Abdomen | Field of view 407x407 mm | 512x512 | CT 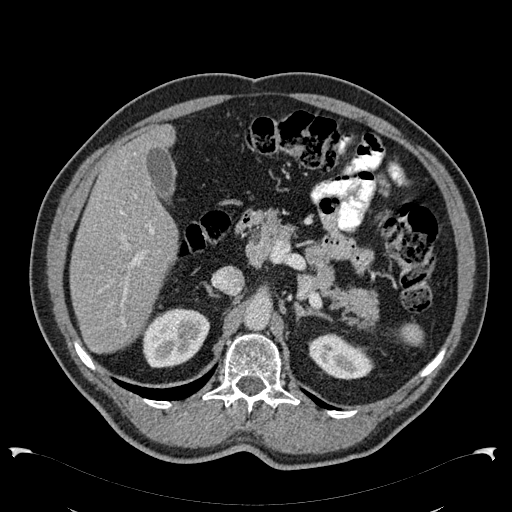
The liver is located at bbox=[70, 125, 177, 353]. 2 kidney regions are bounded by bbox=[139, 309, 209, 367]; bbox=[309, 334, 372, 379].